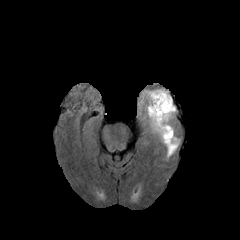
FLAIR MR.
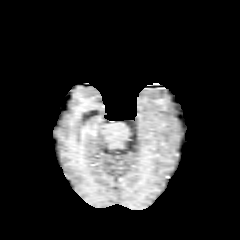
T1-weighted magnetic resonance.
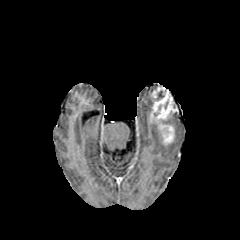
Post-contrast T1-weighted MRI of the same slice.
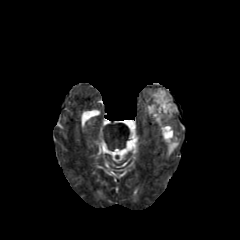
T2-weighted MR of the same slice.
Brain
enhancing tumor: rect(149, 87, 177, 145) | edema: rect(144, 90, 152, 114); rect(166, 138, 179, 157)